Brain; Image size 240x240
FLAIR MRI.
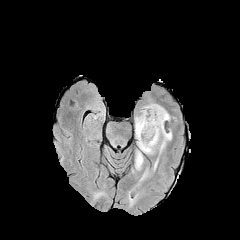
T1-weighted MRI.
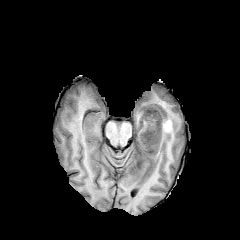
Post-contrast T1-weighted MR image.
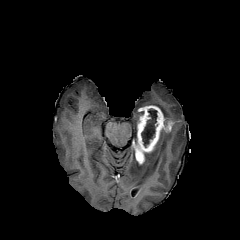
T2-weighted MRI.
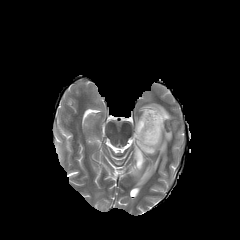
non-enhancing tumor core: 141,108,157,147 | edema: 146,130,172,171; 139,168,151,181; 134,150,143,170; 135,116,139,135; 147,104,170,119 | enhancing tumor: 133,106,172,163